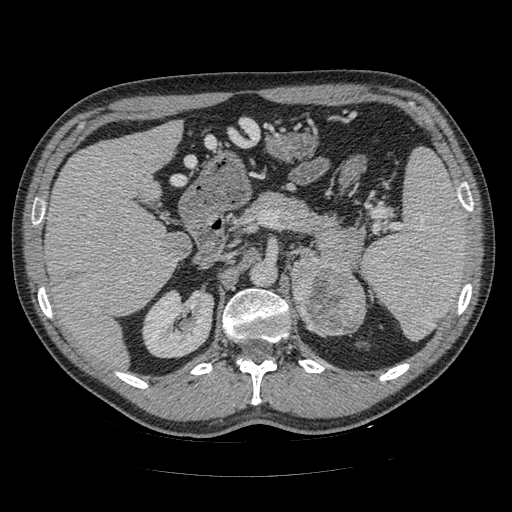 CT image

pancreatic_tumor:
  - <bbox>291, 258, 365, 335</bbox>
pancreas:
  - <bbox>245, 191, 363, 277</bbox>